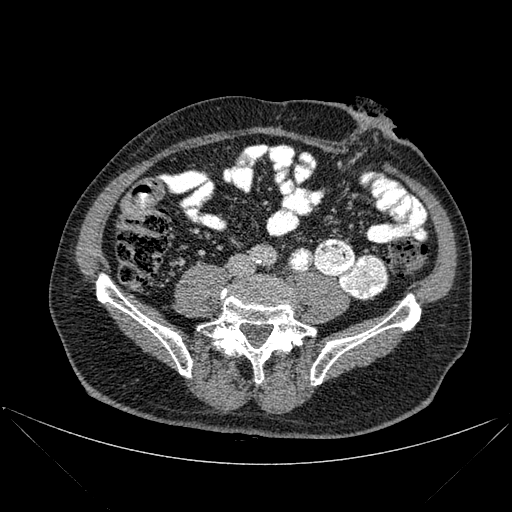 CT slice; 512x512
{
  "bone": [
    "(96, 274, 192, 377)",
    "(197, 279, 315, 383)",
    "(310, 294, 420, 385)"
  ]
}